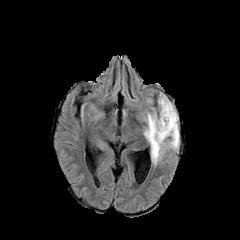
FLAIR MRI.
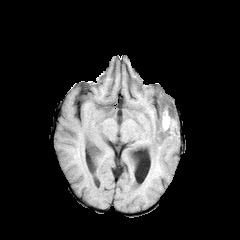
Same slice, T1-weighted magnetic resonance.
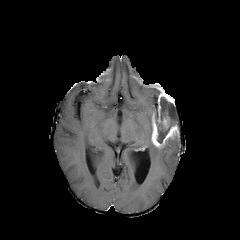
Post-contrast T1-weighted MRI.
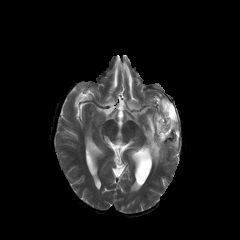
T2-weighted MR image.
Enhancing tumor = 162 124 178 143, 151 84 173 147.
Edema = 143 112 180 165.
Non-enhancing tumor core = 152 106 158 121, 157 123 169 143, 160 97 177 126.